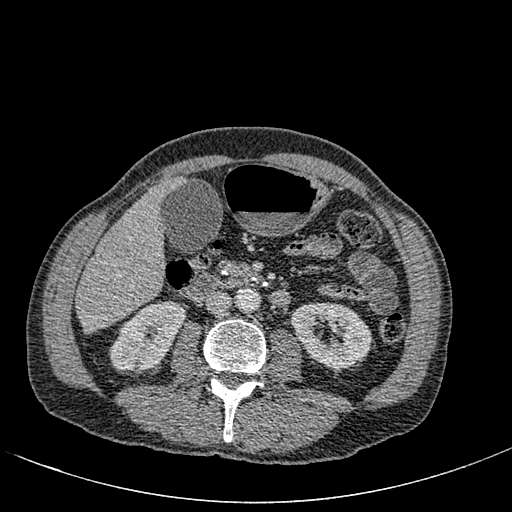
CT scan slice. liver: region(76, 177, 185, 331) | kidney: region(110, 301, 185, 370); region(291, 303, 371, 369)